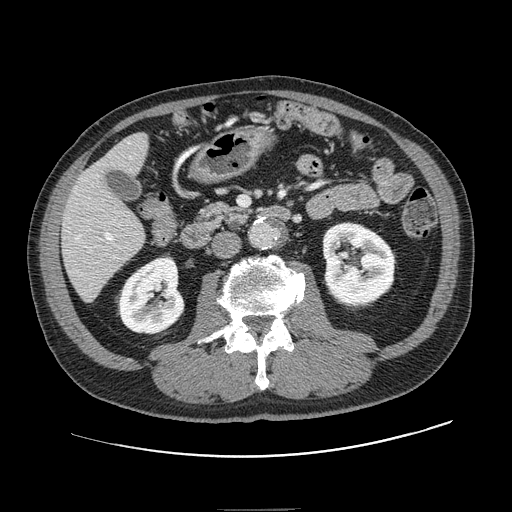 Computed tomography; Image size 512x512

The pancreas is located at <bbox>194, 203, 254, 231</bbox>.